FLAIR magnetic resonance.
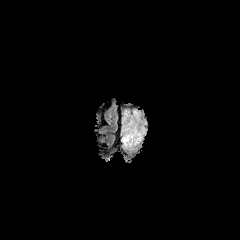
T1-weighted MR.
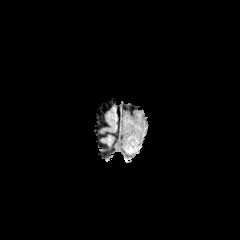
Post-contrast T1-weighted MR image.
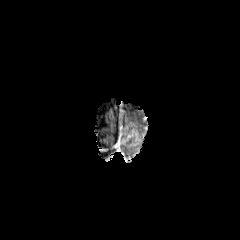
T2-weighted MR image.
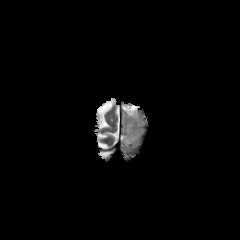
Head, 240x240 px
enhancing tumor: {"x1": 121, "y1": 127, "x2": 140, "y2": 149} | non-enhancing tumor core: {"x1": 122, "y1": 126, "x2": 132, "y2": 139} | edema: {"x1": 137, "y1": 124, "x2": 145, "y2": 134}, {"x1": 123, "y1": 110, "x2": 141, "y2": 124}